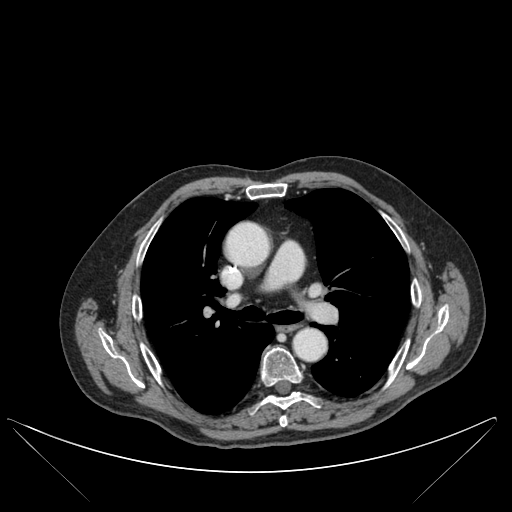

CT scan slice | Image size 512x512
12 bone regions are bounded by box(132, 295, 141, 319); box(280, 416, 287, 426); box(385, 215, 404, 242); box(406, 306, 448, 368); box(262, 347, 301, 385); box(411, 279, 421, 305); box(246, 183, 286, 199); box(386, 340, 409, 385); box(137, 225, 156, 262); box(100, 332, 144, 387); box(140, 344, 160, 383); box(261, 392, 317, 409). 2 lung regions appear at box(141, 197, 302, 414); box(285, 188, 409, 396).